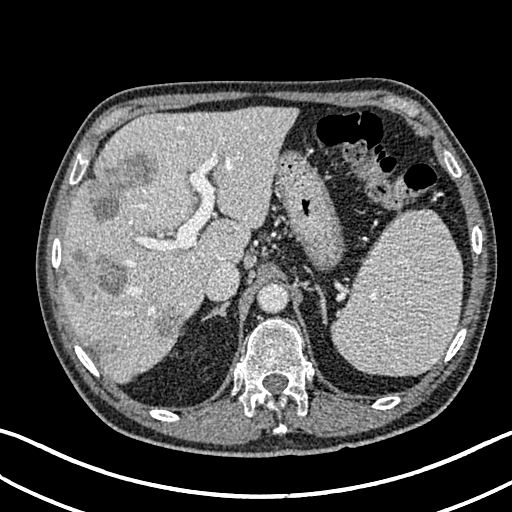 CT slice, Abdomen

hepatic lesion: (x1=89, y1=154, x2=158, y2=222), (x1=95, y1=342, x2=115, y2=356), (x1=153, y1=314, x2=179, y2=339), (x1=65, y1=249, x2=128, y2=301) | liver: (x1=65, y1=107, x2=297, y2=379)